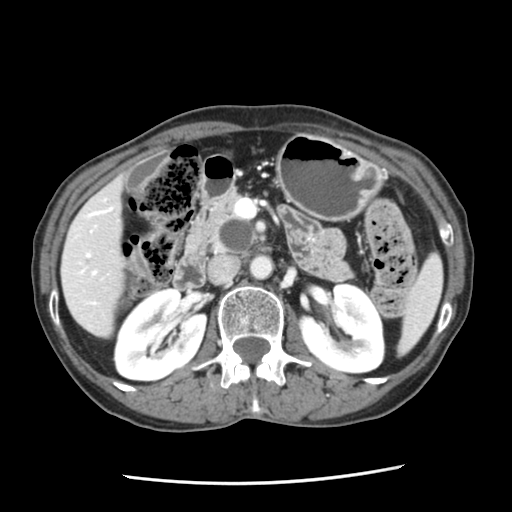

CT scan slice
<segmentation>
  <pancreatic_tumor>[220, 220, 251, 250]</pancreatic_tumor>
  <pancreas>[205, 197, 256, 254]</pancreas>
</segmentation>